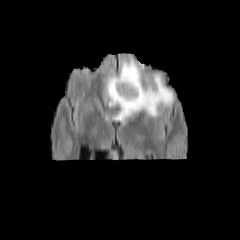
FLAIR MR.
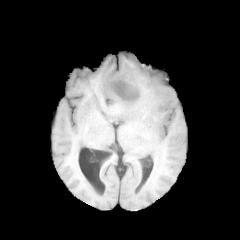
T1-weighted MRI of the same slice.
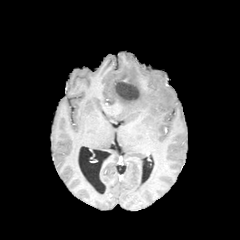
Same slice, post-contrast T1-weighted MRI.
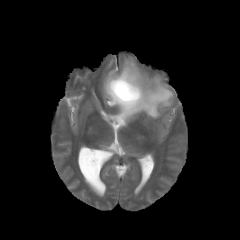
T2-weighted MR of the same slice.
Edema = 103:57:174:125, 103:70:117:95.
Non-enhancing tumor core = 106:74:146:112.